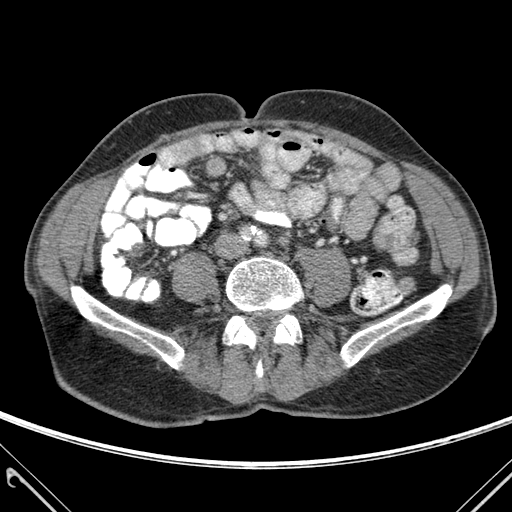 CT image, Image size 512x512
Bone at {"x1": 256, "y1": 361, "x2": 262, "y2": 377}, {"x1": 226, "y1": 258, "x2": 302, "y2": 310}, {"x1": 274, "y1": 315, "x2": 301, "y2": 344}, {"x1": 71, "y1": 286, "x2": 183, "y2": 368}, {"x1": 225, "y1": 316, "x2": 255, "y2": 347}, {"x1": 341, "y1": 285, "x2": 451, "y2": 366}.